CT image, Liver, Image size 512x512, Field of view 328 mm wide, 0.80 mm slice spacing 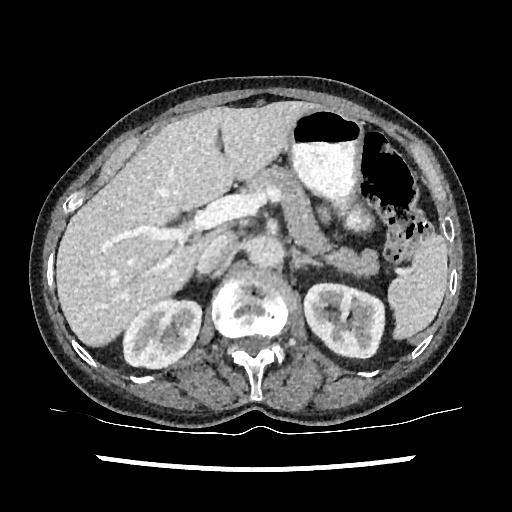 Liver: [58,102,319,345].
Kidney: [305,284,383,358], [124,301,200,370].